CT image. Slice index 182. 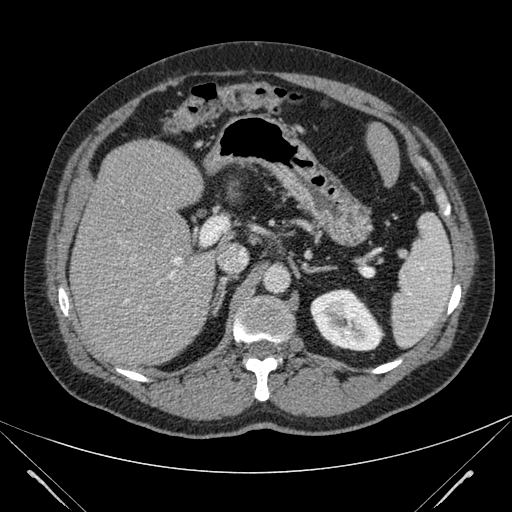 liver: 367:122:399:186, 62:139:212:373, 222:230:236:249 | kidney: 311:290:382:350